CT scan slice, 512x512 px

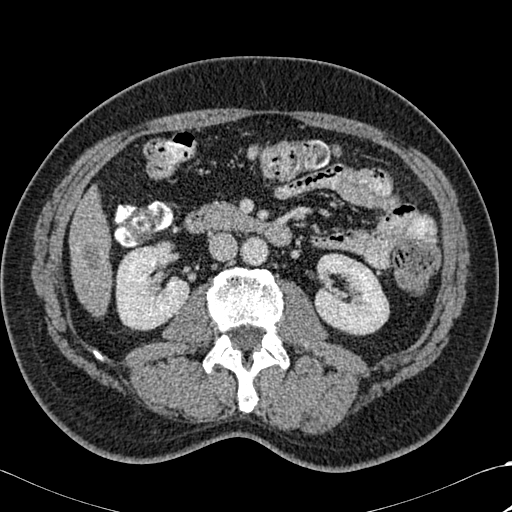

bone: [203, 268, 288, 411] | hepatic lesion: [80, 245, 100, 269] | kidney: [117, 243, 188, 329], [315, 254, 388, 333] | liver: [70, 198, 111, 315]